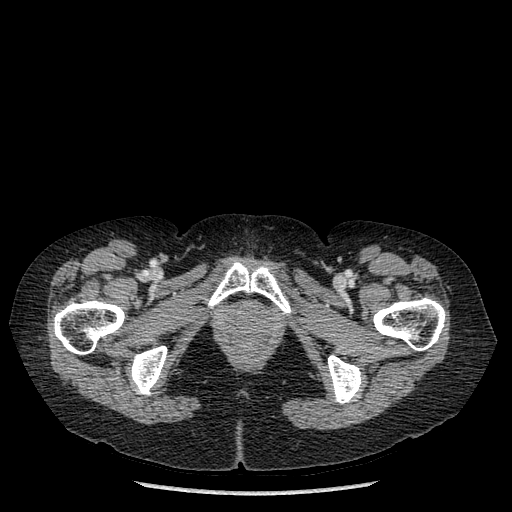
CT slice.

- bone: x1=130, y1=346, x2=167, y2=395; x1=208, y1=258, x2=291, y2=314; x1=328, y1=355, x2=362, y2=404; x1=373, y1=297, x2=445, y2=350; x1=53, y1=300, x2=124, y2=354